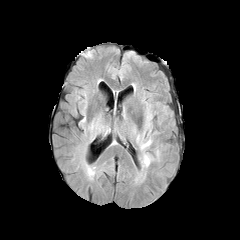
FLAIR MRI.
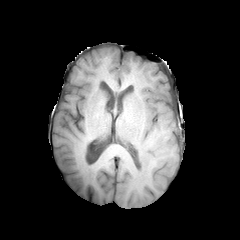
Same slice, T1-weighted MR image.
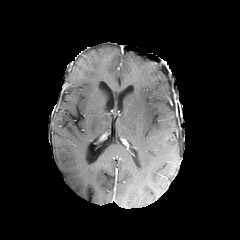
Same slice, post-contrast T1-weighted magnetic resonance.
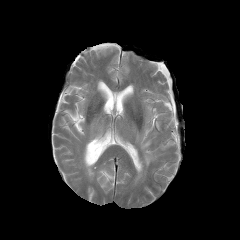
T2-weighted magnetic resonance of the same slice.
Brain; 240x240 px
Edema = 136:104:154:170.